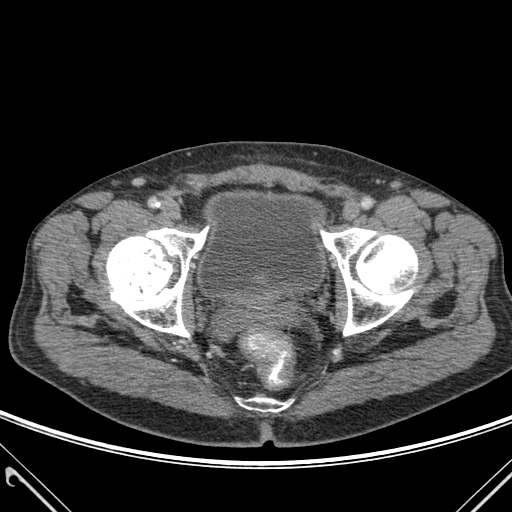
512x512 px | CT slice

Segmented structures:
- urinary bladder: 199, 196, 322, 294
- bone: 237, 398, 291, 411; 106, 227, 208, 336; 321, 228, 417, 335